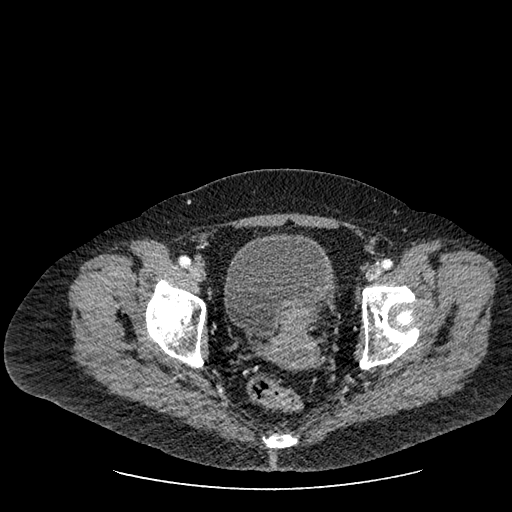 Lower abdomen; CT slice
The urinary bladder is located at <bbox>225, 233, 334, 336</bbox>.